512x512; Computed tomography; Pelvis 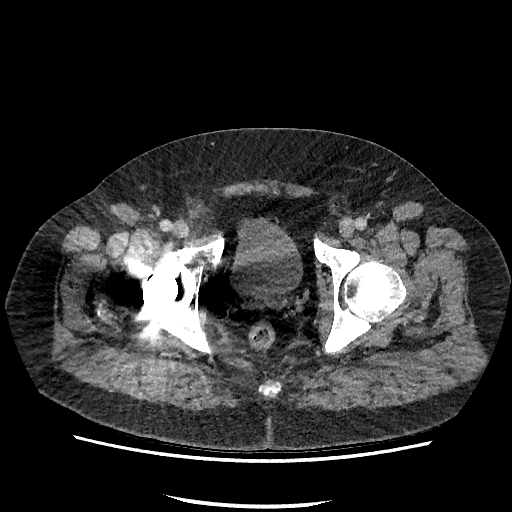

Urinary bladder = 232 218 302 301.